CT; Slice 343 of 647; Abdomen

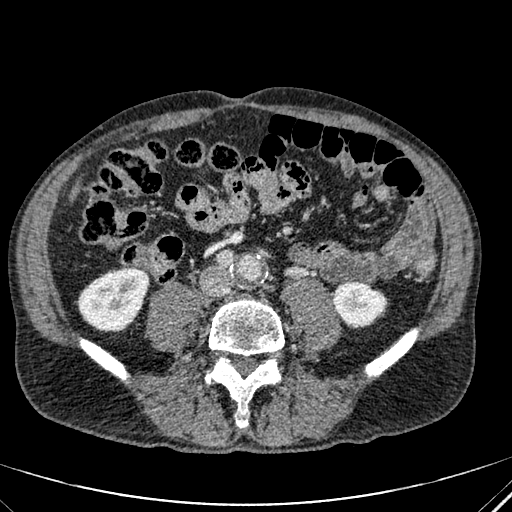 kidney:
  - {"x1": 334, "y1": 283, "x2": 385, "y2": 326}
  - {"x1": 79, "y1": 269, "x2": 147, "y2": 332}